CT | Slice 38 of 114 | Liver
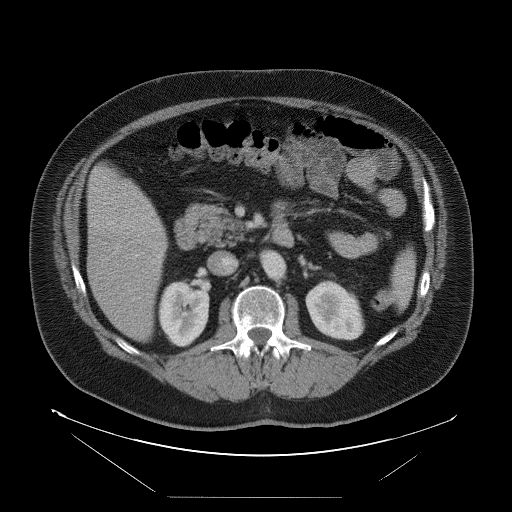 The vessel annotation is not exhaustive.
9 hepatic vessel regions appear at bbox=[152, 260, 160, 263]; bbox=[152, 220, 160, 231]; bbox=[154, 270, 158, 271]; bbox=[133, 254, 137, 258]; bbox=[129, 290, 131, 292]; bbox=[147, 225, 149, 227]; bbox=[107, 222, 113, 229]; bbox=[135, 288, 138, 289]; bbox=[116, 244, 119, 251].